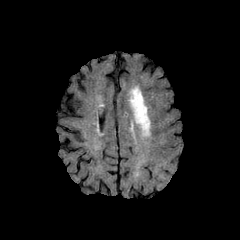
FLAIR MR image.
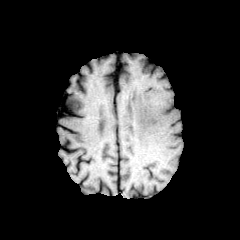
Same slice, T1-weighted MR.
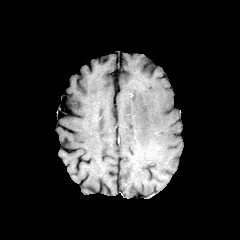
Post-contrast T1-weighted MR of the same slice.
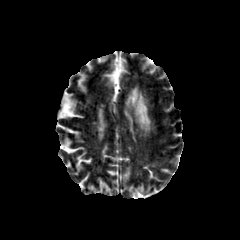
Same slice, T2-weighted MR image.
Head; 240x240 px
<segmentation>
  <edema>x1=128 y1=86 x2=151 y2=136</edema>
</segmentation>